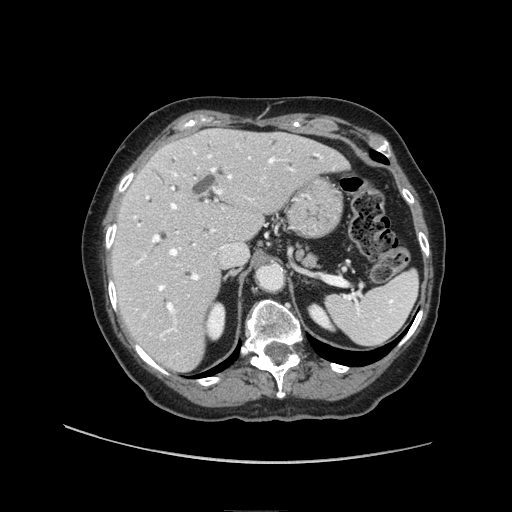 CT
pancreas:
  - x1=297 y1=246 x2=316 y2=266